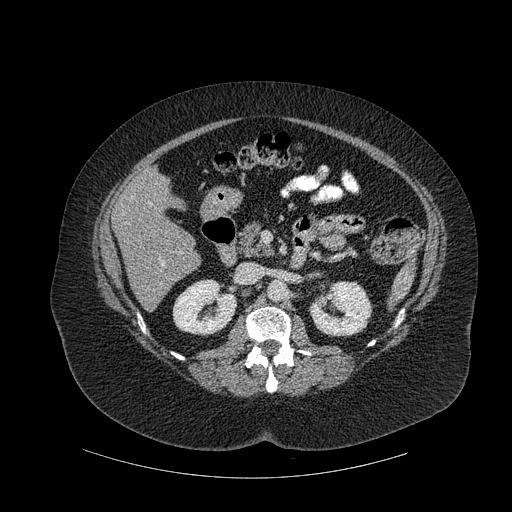
Abdomen. CT.

Segmented structures:
- bone: [245,345,277,391], [246,307,293,366], [171,352,184,359], [395,309,403,326], [138,314,145,332]
- kidney: [310,282,370,335], [173,280,236,334]
- liver: [112,172,201,304]